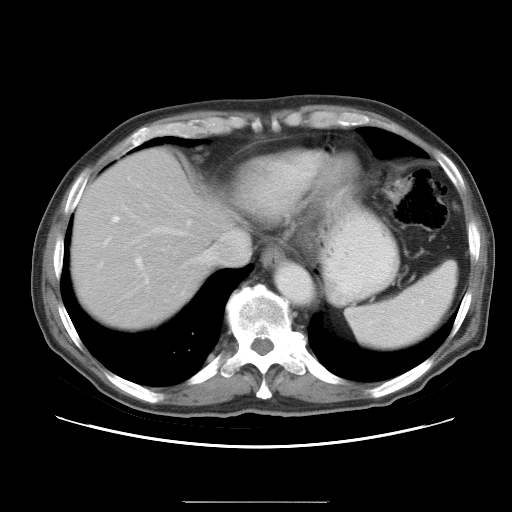
CT slice

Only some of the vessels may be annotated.
<segmentation>
  <hepatic_vessel>154, 227, 182, 233; 103, 239, 108, 244; 186, 220, 190, 223; 135, 258, 141, 269</hepatic_vessel>
</segmentation>